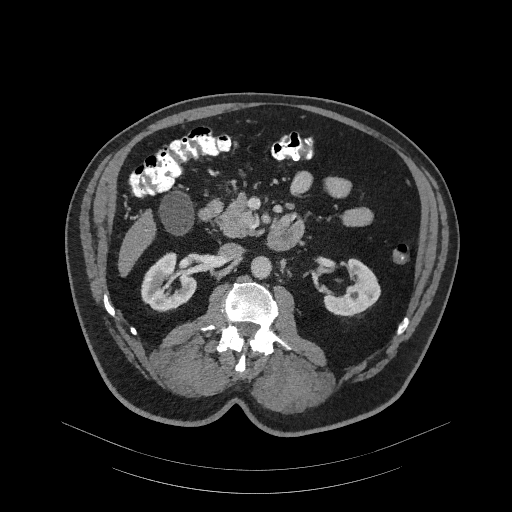
Computed tomography, Image size 512x512
The pancreas appears at x1=210 y1=196 x2=258 y2=236. The pancreatic tumor is at x1=243 y1=212 x2=254 y2=225.